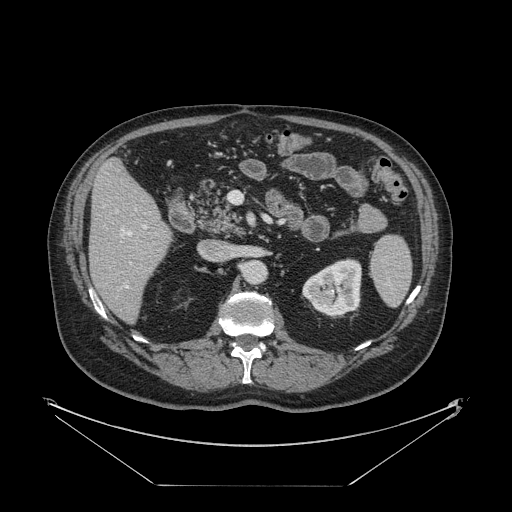 CT scan slice

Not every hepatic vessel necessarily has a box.
* hepatic vessel: region(143, 225, 145, 227)